Head
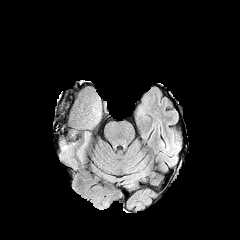
FLAIR MRI.
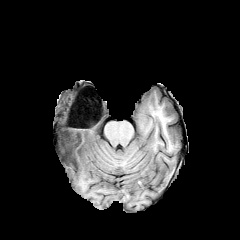
T1-weighted MRI.
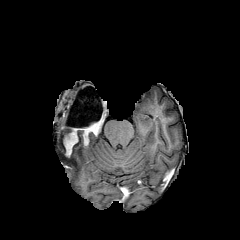
Post-contrast T1-weighted MRI.
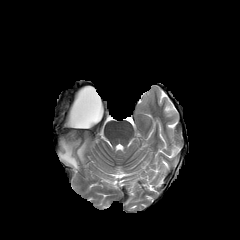
T2-weighted MR image.
enhancing_tumor:
  - <box>64,133,77,157</box>
edema:
  - <box>62,147,76,166</box>
  - <box>77,146,84,161</box>
non-enhancing_tumor_core:
  - <box>64,96,100,149</box>